Slice 433 of 696 | Abdomen | CT image 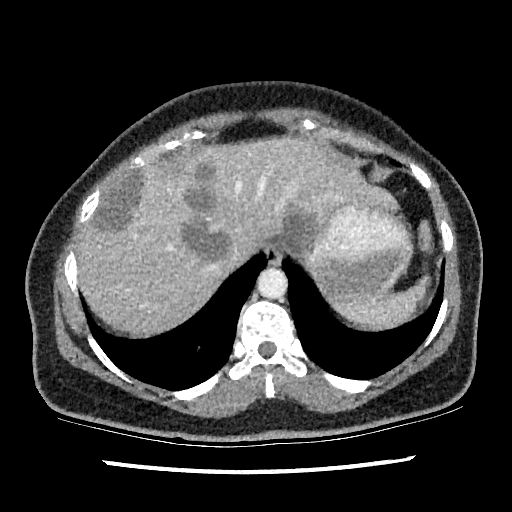 liver lesion: region(195, 165, 214, 182); region(269, 211, 316, 252); region(181, 218, 231, 260); region(95, 171, 143, 230); region(186, 184, 215, 210) | liver: region(76, 135, 397, 331)